Head; 240x240; Slice 84 of 155; Image width 240 mm
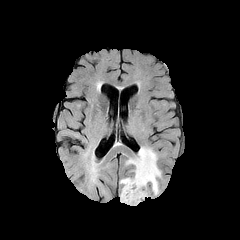
FLAIR MR.
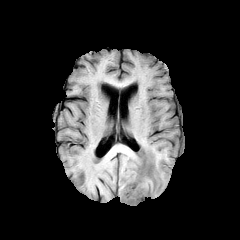
T1-weighted MR image.
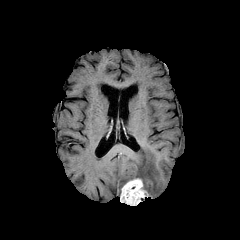
Post-contrast T1-weighted MR image.
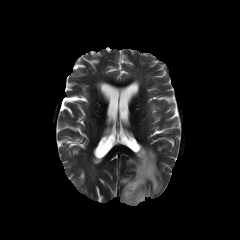
T2-weighted MR of the same slice.
The enhancing tumor is at (left=120, top=178, right=148, bottom=205). 2 edema regions are bounded by (left=119, top=177, right=133, bottom=184), (left=126, top=146, right=160, bottom=195).